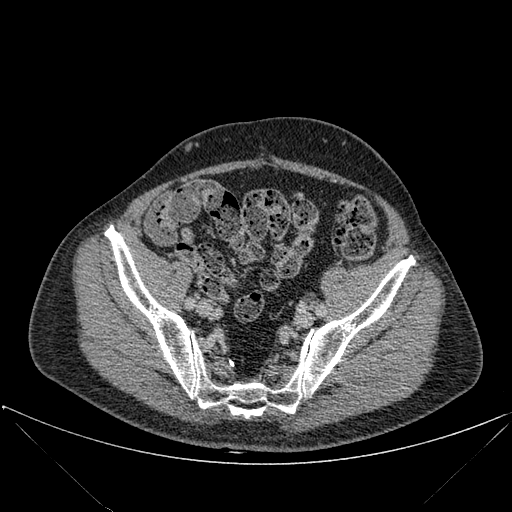 Computed tomography
2 bone regions are located at [x1=105, y1=225, x2=415, y2=413], [x1=228, y1=405, x2=265, y2=418].